Computed tomography | 512x512 | Slice index 32 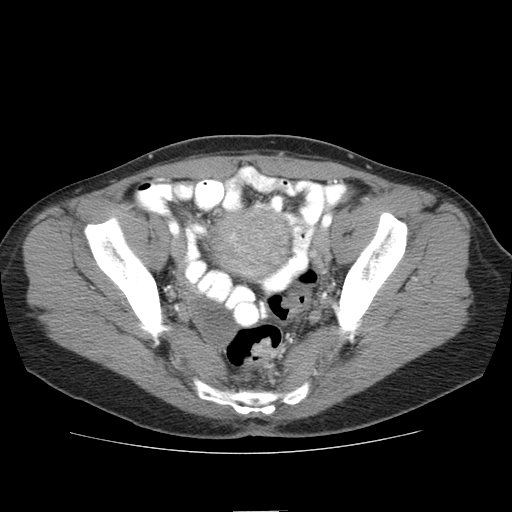 Findings:
• colon tumor: l=251, t=337, r=274, b=357